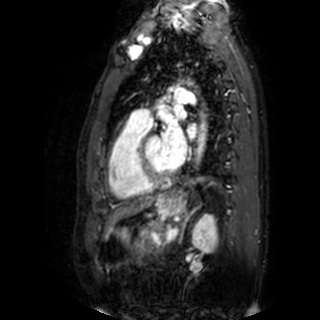 Heart. 320x320 px. MRI slice.
Left atrium at (187, 124, 197, 136), (162, 121, 187, 167), (176, 110, 186, 118).